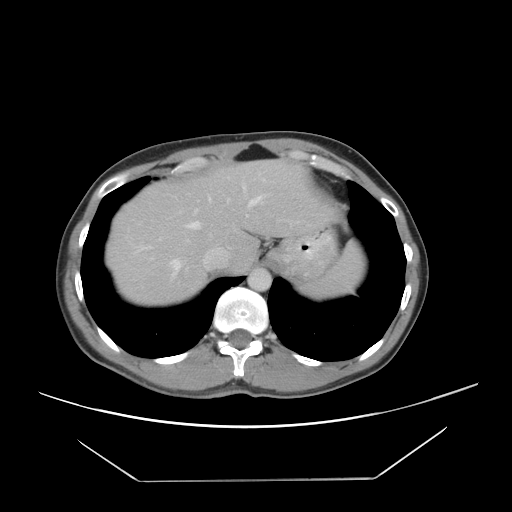

Liver | Computed tomography

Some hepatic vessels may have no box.
hepatic vessel: {"x1": 243, "y1": 183, "x2": 246, "y2": 190}, {"x1": 187, "y1": 221, "x2": 199, "y2": 228}, {"x1": 258, "y1": 173, "x2": 260, "y2": 176}, {"x1": 249, "y1": 196, "x2": 262, "y2": 206}, {"x1": 194, "y1": 209, "x2": 197, "y2": 213}, {"x1": 170, "y1": 259, "x2": 180, "y2": 277}, {"x1": 208, "y1": 196, "x2": 210, "y2": 200}, {"x1": 261, "y1": 178, "x2": 264, "y2": 180}, {"x1": 228, "y1": 198, "x2": 228, "y2": 201}